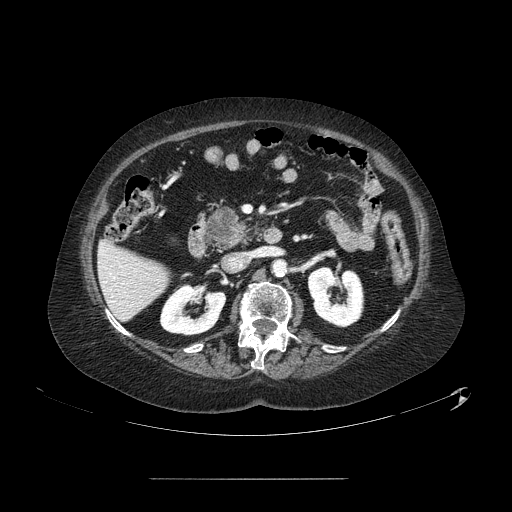

CT slice | 512x512 px
Pancreas — [216, 211, 246, 247].
Pancreatic tumor — [205, 207, 238, 245].